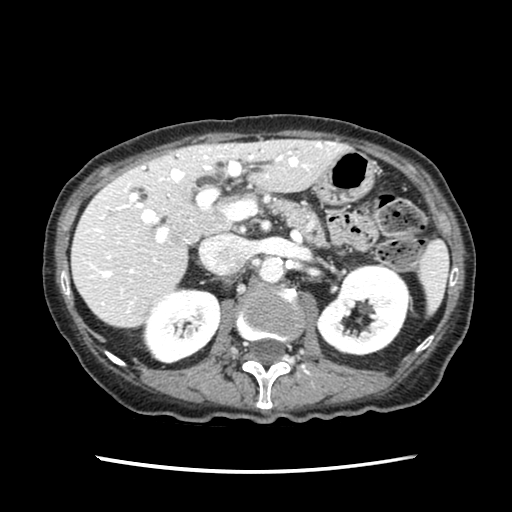 Abdomen | Computed tomography
pancreas:
  - <bbox>274, 201, 326, 246</bbox>